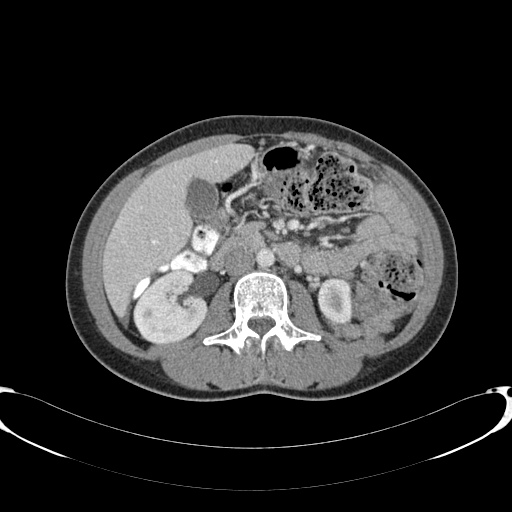
CT; 512x512 px
2 kidney regions are located at 318,279,350,323; 134,269,206,342. The liver is at 103,144,252,316.